Head, 240x240, Slice 105 of 155
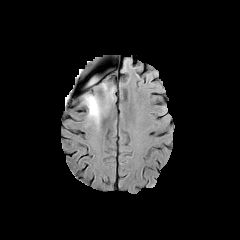
FLAIR magnetic resonance.
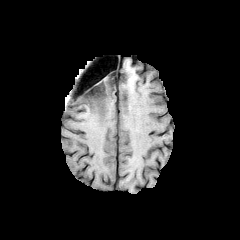
T1-weighted magnetic resonance.
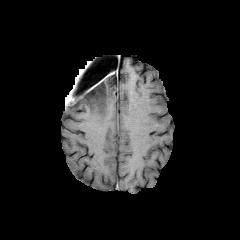
Post-contrast T1-weighted MR image.
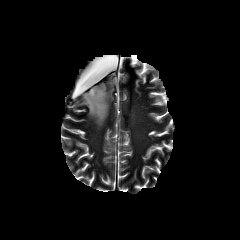
T2-weighted MRI.
{
  "non-enhancing_tumor_core": [
    "(left=84, top=80, right=106, bottom=114)"
  ],
  "edema": [
    "(left=98, top=88, right=113, bottom=113)",
    "(left=82, top=94, right=105, bottom=127)"
  ]
}